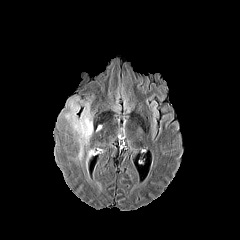
FLAIR MR image.
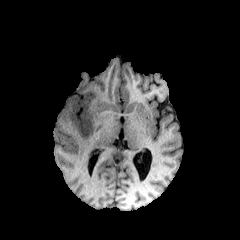
Same slice, T1-weighted MR image.
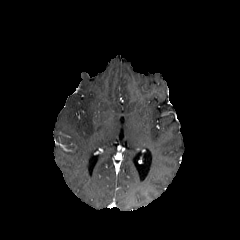
Post-contrast T1-weighted MR image of the same slice.
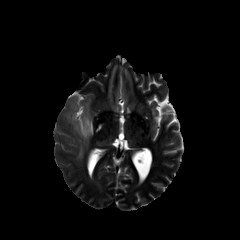
T2-weighted MR of the same slice.
240x240
Edema: region(77, 139, 83, 160); region(74, 107, 93, 143).